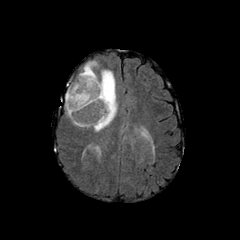
FLAIR MR.
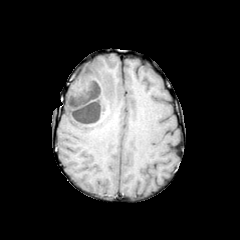
T1-weighted magnetic resonance.
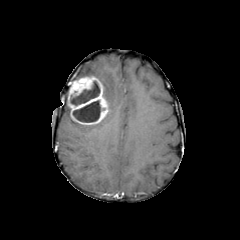
Post-contrast T1-weighted MRI.
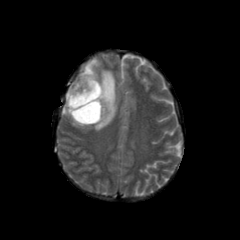
Same slice, T2-weighted MRI.
Head.
<segmentation>
  <enhancing_tumor>67 76 108 125</enhancing_tumor>
  <non-enhancing_tumor_core>70 81 100 106, 72 100 100 122</non-enhancing_tumor_core>
  <edema>65 61 117 131</edema>
</segmentation>